512x512, Abdomen, Slice index 63, CT slice

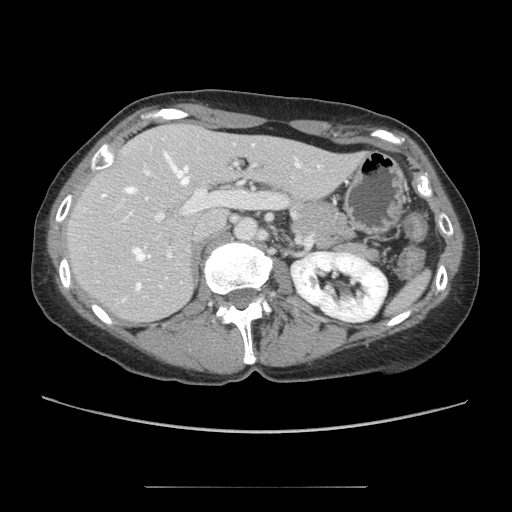 pancreas: l=293, t=198, r=355, b=249